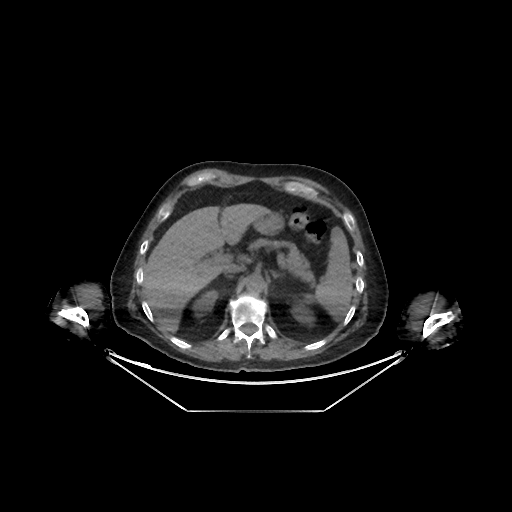
Image size 512x512, CT
2 kidney regions are bounded by (left=192, top=287, right=218, bottom=317), (left=291, top=300, right=315, bottom=326). The liver appears at (left=141, top=204, right=270, bottom=333).